FLAIR magnetic resonance.
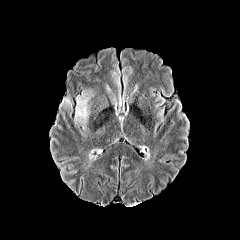
T1-weighted magnetic resonance.
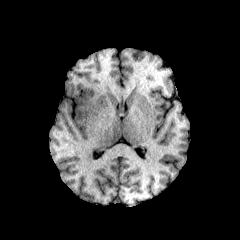
Post-contrast T1-weighted MR image.
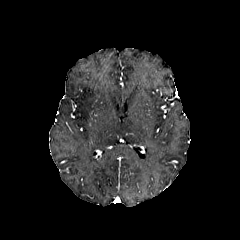
T2-weighted MR.
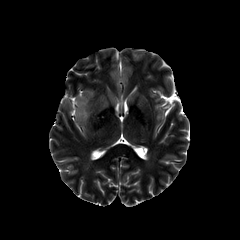
240x240, Head
Edema = x1=74, y1=94, x2=90, y2=132; x1=59, y1=99, x2=72, y2=110.